Abdomen | CT scan slice | Field of view 403x403 mm | Slice index 68 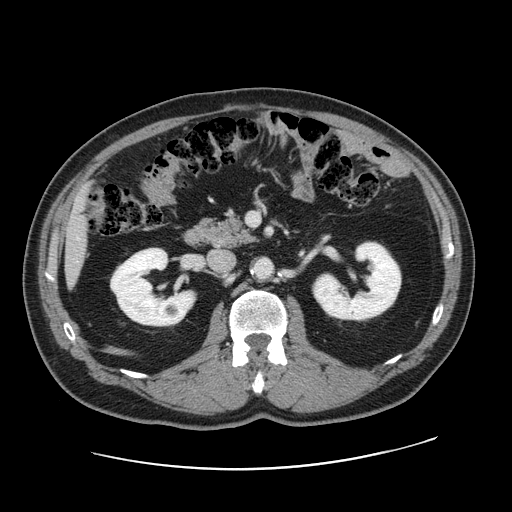

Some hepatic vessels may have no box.
Hepatic vessel: bounding box 73,193,83,217.